FLAIR MR.
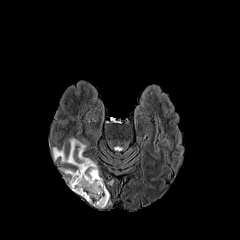
T1-weighted MR.
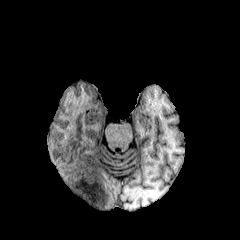
Post-contrast T1-weighted MR image.
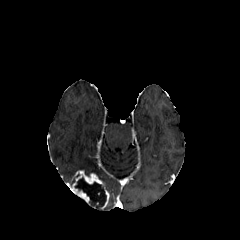
T2-weighted MR image.
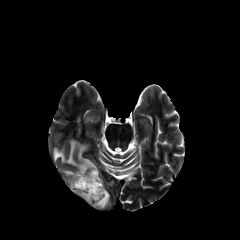
Head
Enhancing tumor = [x1=68, y1=169, x2=104, y2=203].
Edema = [x1=52, y1=138, x2=102, y2=180], [x1=59, y1=169, x2=73, y2=176].
Non-enhancing tumor core = [x1=74, y1=177, x2=106, y2=209].